512x512, CT slice

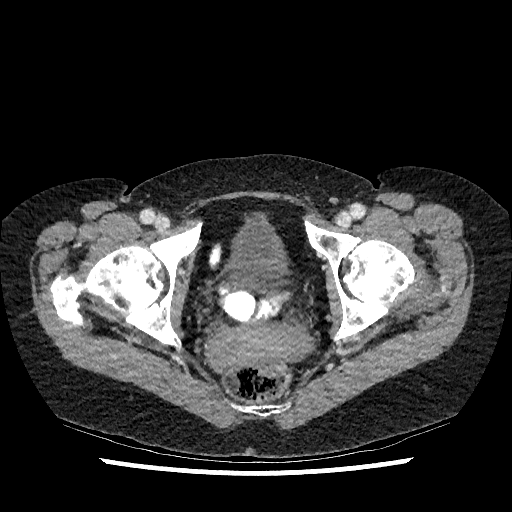 Segmented structures:
- urinary bladder: box(215, 211, 293, 293)